Slice 50/155, Field of view 240 mm wide, 1.00 mm slice spacing
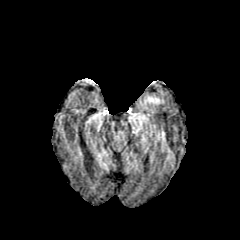
FLAIR MR.
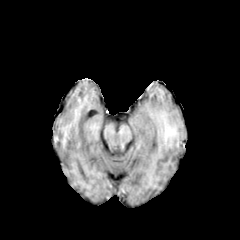
T1-weighted magnetic resonance.
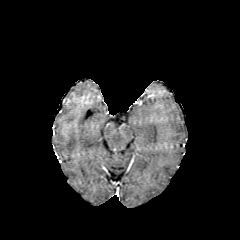
Post-contrast T1-weighted MR.
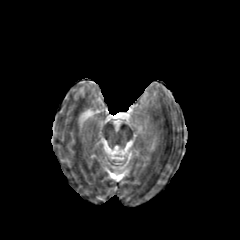
T2-weighted MR of the same slice.
edema:
  - box(136, 92, 159, 108)